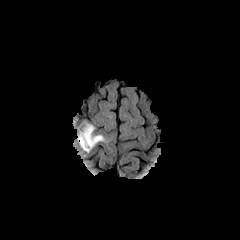
FLAIR magnetic resonance.
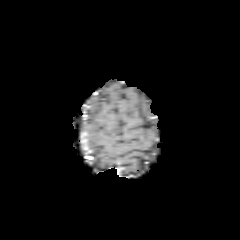
Same slice, T1-weighted MR.
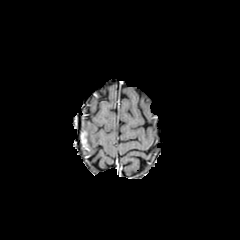
Post-contrast T1-weighted MRI of the same slice.
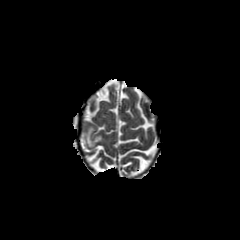
T2-weighted magnetic resonance.
The enhancing tumor lies within (left=81, top=132, right=88, bottom=150). The edema lies within (left=77, top=124, right=104, bottom=152).